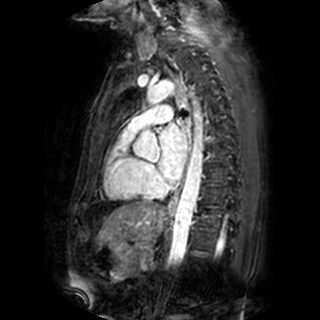

Magnetic resonance. 320x320. Cardiac.
left_atrium:
  - 158, 123, 186, 180